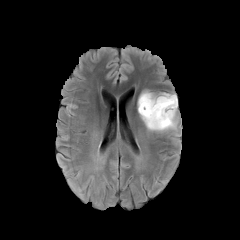
FLAIR MR.
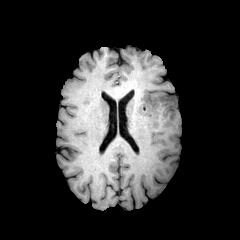
T1-weighted MR image.
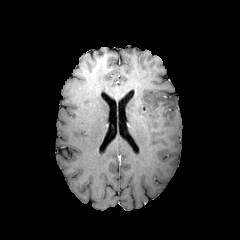
Post-contrast T1-weighted magnetic resonance.
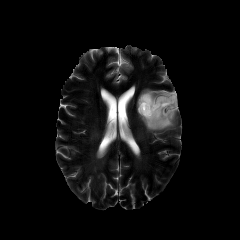
T2-weighted MRI.
Brain
The edema is bounded by <bbox>137, 89, 178, 135</bbox>. The non-enhancing tumor core is at <bbox>138, 94, 174, 123</bbox>.